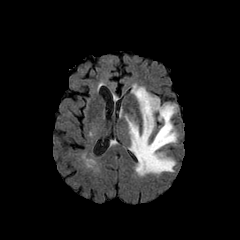
FLAIR MR image.
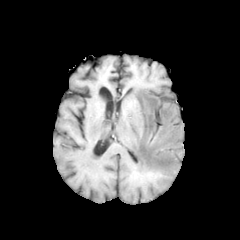
T1-weighted MR image of the same slice.
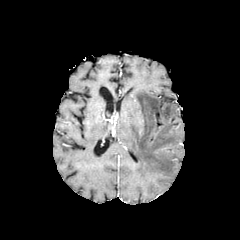
Post-contrast T1-weighted MRI.
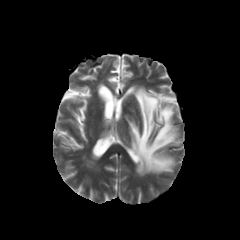
Same slice, T2-weighted MR.
Brain
<segmentation>
  <edema>box(125, 84, 180, 175)</edema>
</segmentation>